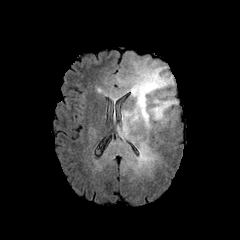
FLAIR MR.
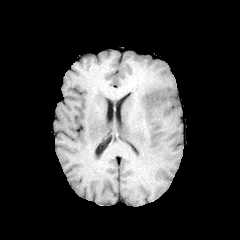
T1-weighted magnetic resonance of the same slice.
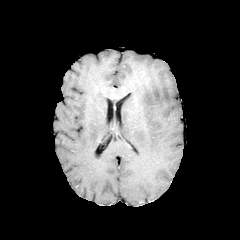
Post-contrast T1-weighted MR image.
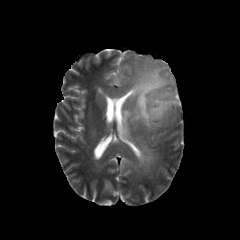
T2-weighted MR of the same slice.
240x240. Head.
Non-enhancing tumor core at bbox(129, 70, 149, 121); bbox(145, 90, 169, 100).
Edema at bbox(111, 62, 178, 138); bbox(138, 143, 151, 163).